CT image, Image width 393 mm 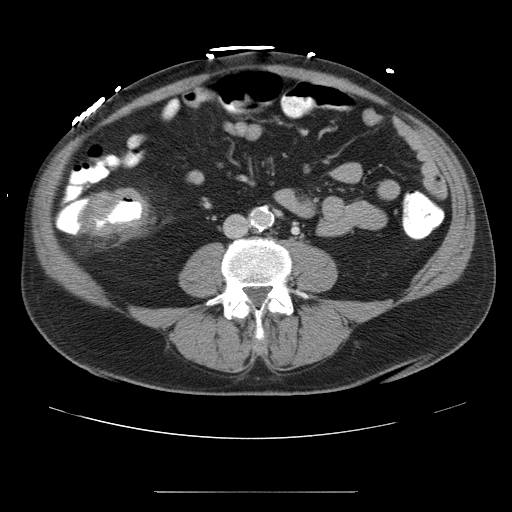 The colon tumor appears at [79,188,149,235].